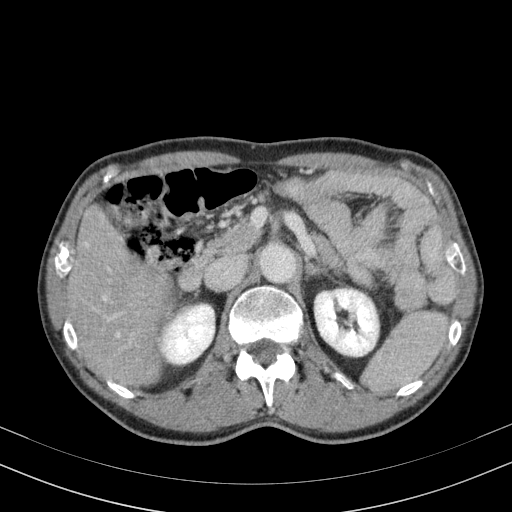
CT. 512x512. Liver. Liver — [x1=67, y1=204, x2=175, y2=388].
Kidney — [x1=315, y1=289, x2=377, y2=355], [x1=163, y1=305, x2=214, y2=363].